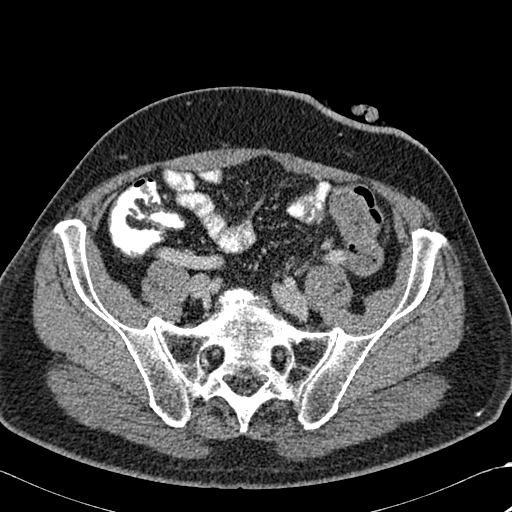

CT scan slice
Bone — bbox=[54, 219, 445, 431].